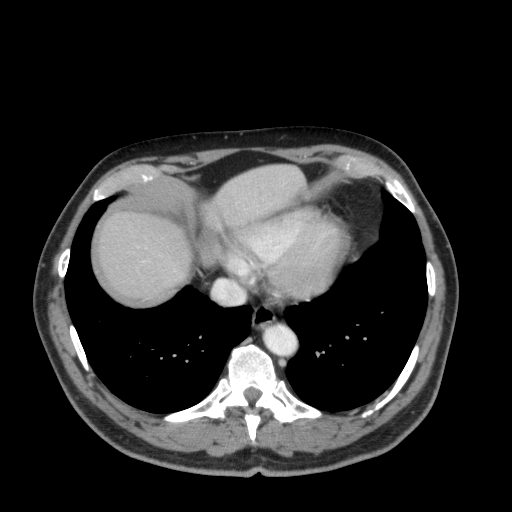 CT

2 liver regions appear at (left=97, top=211, right=188, bottom=304), (left=215, top=166, right=304, bottom=225).